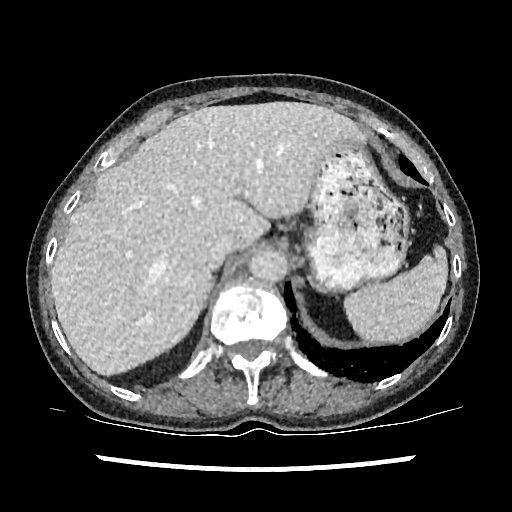 Abdomen. CT. 512x512 px.
<segmentation>
  <liver>53:103:366:372</liver>
</segmentation>